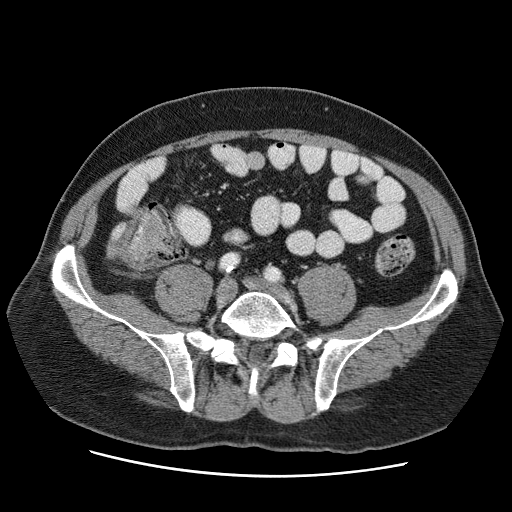

Computed tomography; 512x512

{
  "colon_tumor": [
    "left=138, top=214, right=169, bottom=253"
  ]
}